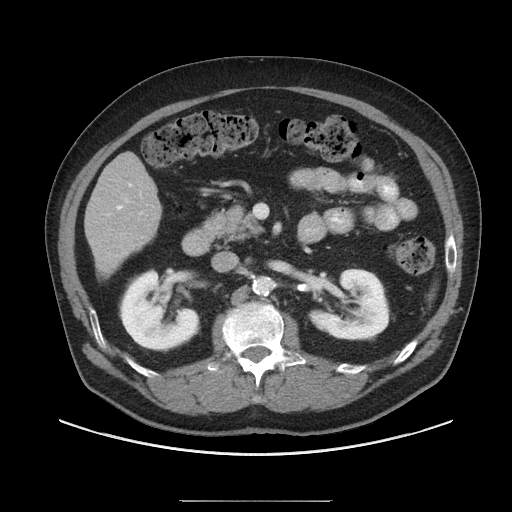

Abdomen, Computed tomography, 512x512 px
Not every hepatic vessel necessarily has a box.
Hepatic vessel at 129, 184, 131, 185; 117, 205, 121, 208.